Brain
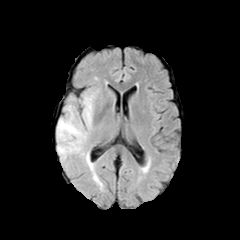
FLAIR MR.
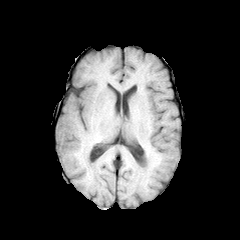
T1-weighted magnetic resonance of the same slice.
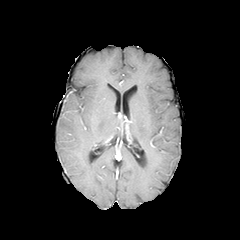
Post-contrast T1-weighted magnetic resonance.
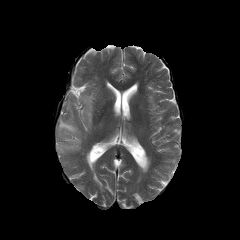
T2-weighted MR of the same slice.
edema: 56, 91, 96, 160